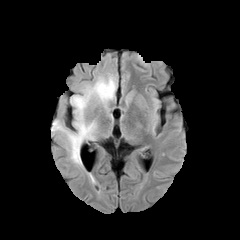
FLAIR MRI.
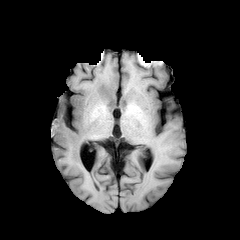
T1-weighted magnetic resonance.
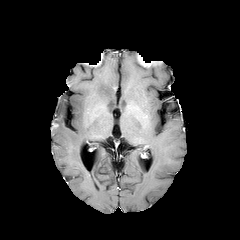
Post-contrast T1-weighted MR of the same slice.
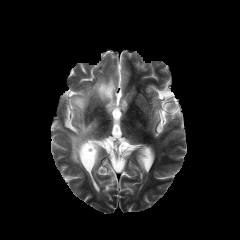
Same slice, T2-weighted MR image.
The edema appears at x1=52, y1=72, x2=117, y2=168.